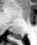

MRI slice, Medial temporal lobe, 37x45 px
• posterior hippocampus: bbox=[13, 34, 23, 39]